Slice 81/155. Head.
FLAIR magnetic resonance.
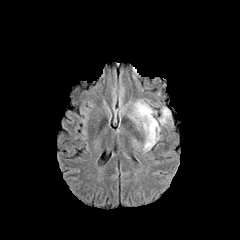
T1-weighted MR image.
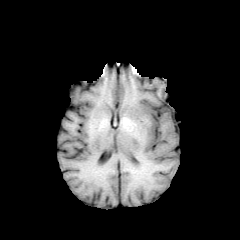
Post-contrast T1-weighted magnetic resonance.
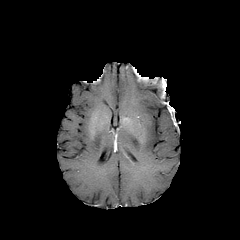
T2-weighted MRI.
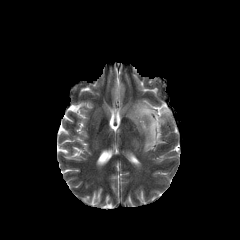
edema:
  - bbox=[158, 106, 171, 126]
  - bbox=[127, 99, 161, 152]